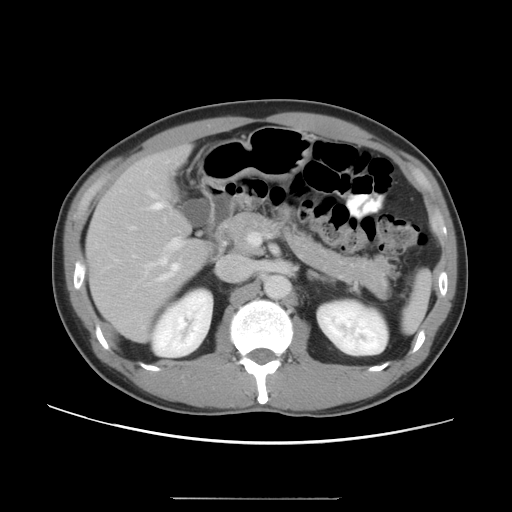
Liver; Computed tomography
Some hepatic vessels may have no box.
Hepatic vessel: bounding box left=149, top=192, right=156, bottom=197; left=131, top=226, right=135, bottom=228; left=148, top=201, right=166, bottom=210; left=145, top=254, right=181, bottom=281; left=166, top=238, right=182, bottom=251.